FLAIR MR.
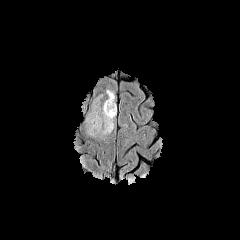
T1-weighted MRI.
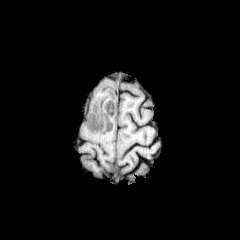
Post-contrast T1-weighted MRI.
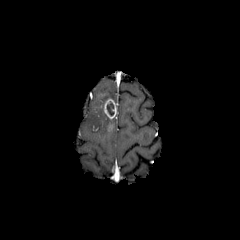
T2-weighted magnetic resonance.
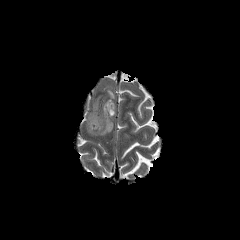
Image size 240x240.
edema:
  - left=94, top=107, right=106, bottom=121
enhancing_tumor:
  - left=104, top=98, right=116, bottom=119
non-enhancing_tumor_core:
  - left=106, top=101, right=114, bottom=115